FLAIR MR image.
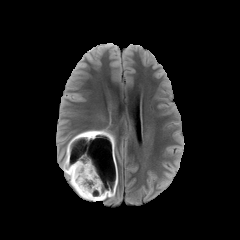
T1-weighted MR image.
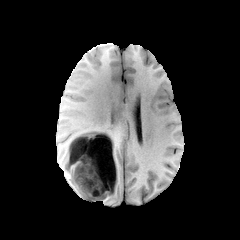
Post-contrast T1-weighted MRI.
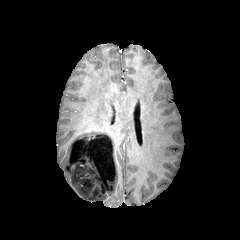
T2-weighted MRI.
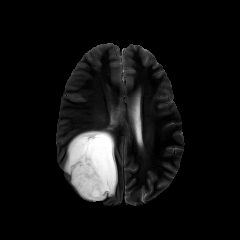
240x240 px | Head
Non-enhancing tumor core: bounding box left=66, top=130, right=115, bottom=198.
Edema: bounding box left=63, top=134, right=117, bottom=201; left=101, top=136, right=114, bottom=165.